Slice 40 of 105; Computed tomography; Abdomen 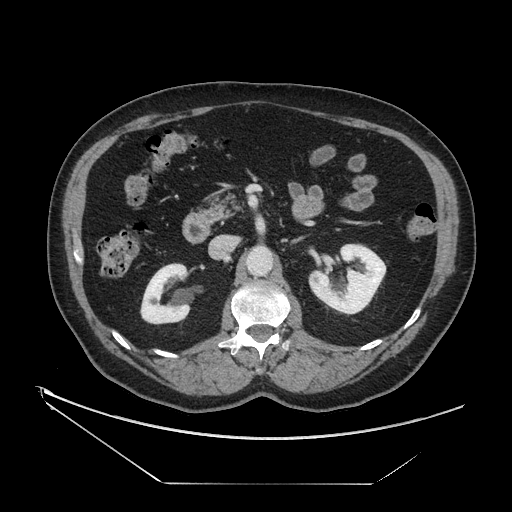

The pancreas is bounded by x1=209 y1=192 x2=241 y2=212.